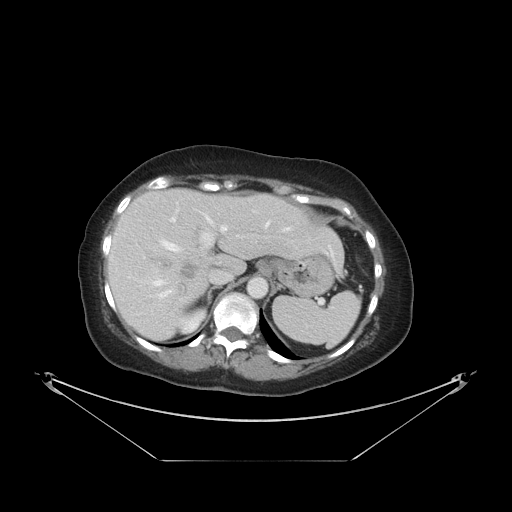

CT slice | Image size 512x512
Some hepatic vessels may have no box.
Hepatic vessel at x1=221 y1=224 x2=226 y2=232, x1=163 y1=242 x2=178 y2=250, x1=244 y1=265 x2=246 y2=269, x1=226 y1=261 x2=229 y2=261, x1=206 y1=216 x2=211 y2=222, x1=285 y1=228 x2=289 y2=229, x1=266 y1=222 x2=269 y2=225, x1=210 y1=271 x2=232 y2=283, x1=215 y1=261 x2=223 y2=263, x1=202 y1=233 x2=211 y2=244, x1=155 y1=280 x2=162 y2=285, x1=171 y1=218 x2=175 y2=221.
Liver tumor at x1=159 y1=257 x2=174 y2=271, x1=177 y1=257 x2=202 y2=284.